FLAIR MR.
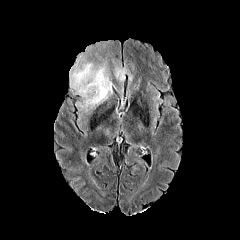
T1-weighted MRI.
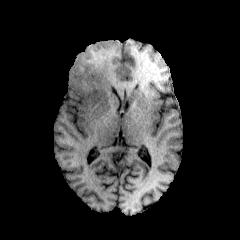
Post-contrast T1-weighted MR image.
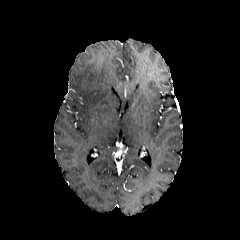
T2-weighted MRI.
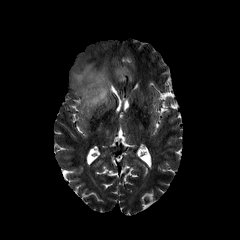
Head
{"edema": ["[x1=115, y1=63, x2=129, y2=81]", "[x1=70, y1=57, x2=114, y2=112]"]}